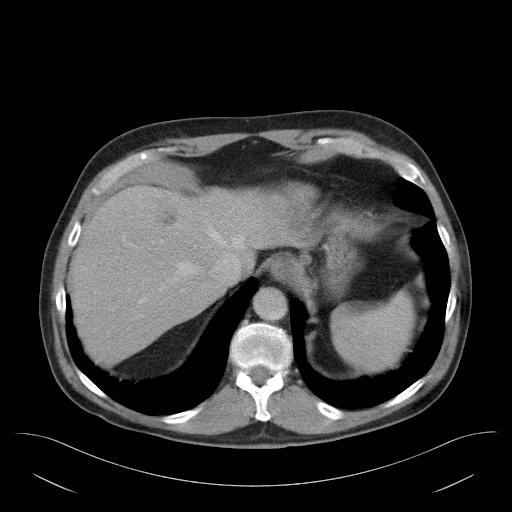
Abdomen. CT.

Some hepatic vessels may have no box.
hepatic vessel: left=173, top=262, right=197, bottom=278; left=233, top=236, right=243, bottom=247; left=205, top=220, right=224, bottom=244; left=139, top=298, right=145, bottom=302; left=214, top=266, right=215, bottom=270 | liver tumor: left=156, top=199, right=178, bottom=225